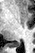
35x53 px. MR image.

The posterior hippocampus lies within x1=12, y1=42, x2=20, y2=47.